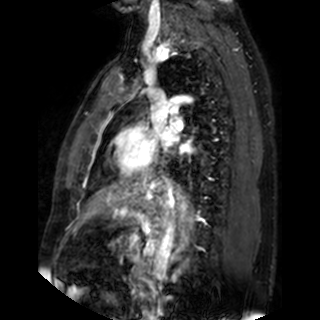
MR image | Heart
<segmentation>
  <left_atrium>[x1=179, y1=143, x2=191, y2=152], [x1=163, y1=129, x2=177, y2=144]</left_atrium>
</segmentation>